Slice 80/155
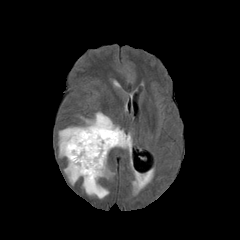
FLAIR MR image.
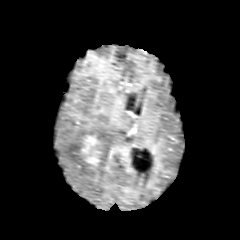
Same slice, T1-weighted MRI.
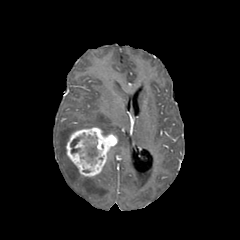
Post-contrast T1-weighted MRI of the same slice.
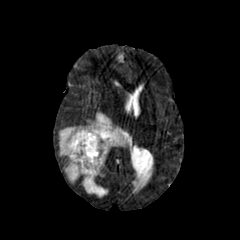
T2-weighted MR image.
Edema — <bbox>82, 165, 108, 198</bbox>, <bbox>85, 112, 131, 148</bbox>, <bbox>59, 127, 79, 156</bbox>, <bbox>64, 160, 79, 184</bbox>.
Enhancing tumor — <bbox>65, 126, 118, 179</bbox>.
Non-enhancing tumor core — <bbox>88, 146, 96, 156</bbox>.